FLAIR MRI.
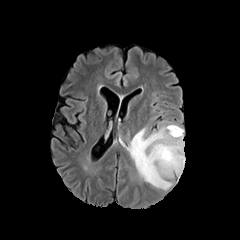
T1-weighted MRI.
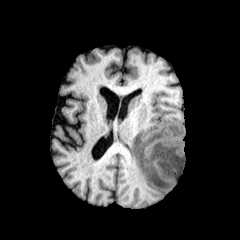
Post-contrast T1-weighted MRI.
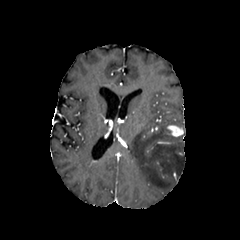
T2-weighted MR.
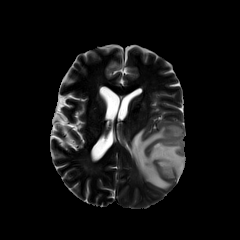
Image size 240x240.
Annotated regions:
* enhancing tumor: [167, 125, 183, 136]
* edema: [127, 120, 185, 188]